Brain
FLAIR MR.
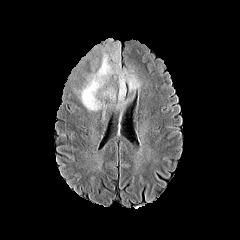
T1-weighted magnetic resonance.
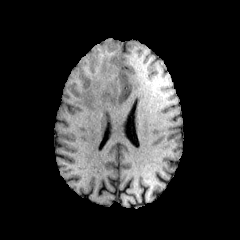
Post-contrast T1-weighted MR image.
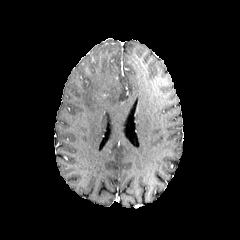
T2-weighted MRI.
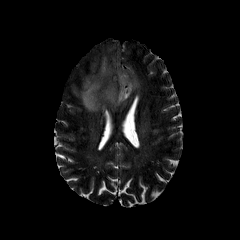
edema:
  - (left=77, top=48, right=139, bottom=110)
non-enhancing_tumor_core:
  - (left=109, top=102, right=118, bottom=112)